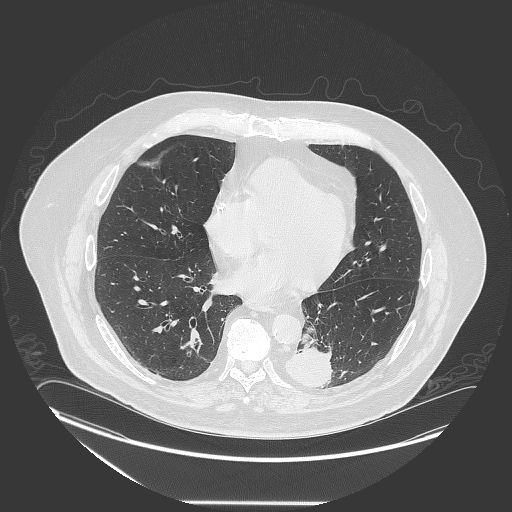

Thorax | CT scan slice
{"lung_tumor": ["[286,315,336,388]"]}